Slice 54 of 155; Brain
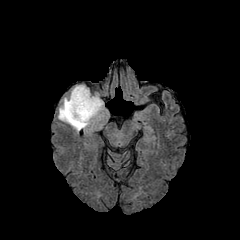
FLAIR magnetic resonance.
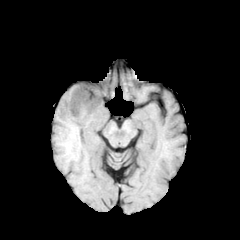
T1-weighted MR.
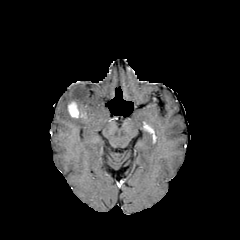
Post-contrast T1-weighted MRI of the same slice.
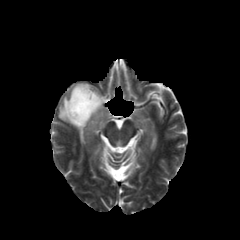
T2-weighted MRI.
Edema: bounding box {"x1": 58, "y1": 84, "x2": 104, "y2": 132}.
Enhancing tumor: bounding box {"x1": 68, "y1": 102, "x2": 88, "y2": 120}.